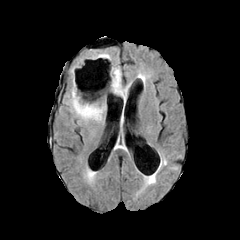
FLAIR magnetic resonance.
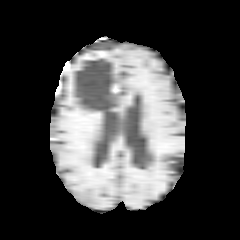
Same slice, T1-weighted MR image.
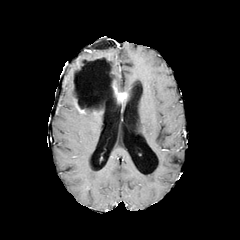
Post-contrast T1-weighted MR image of the same slice.
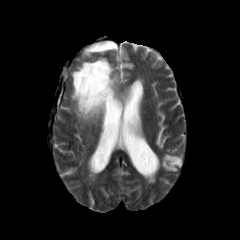
T2-weighted MRI.
Brain
Segmented structures:
• non-enhancing tumor core: <box>74,64,117,111</box>
• edema: <box>109,66,130,94</box>, <box>96,51,109,57</box>, <box>162,158,169,165</box>, <box>87,170,95,179</box>, <box>69,78,106,122</box>
• enhancing tumor: <box>114,90,125,99</box>